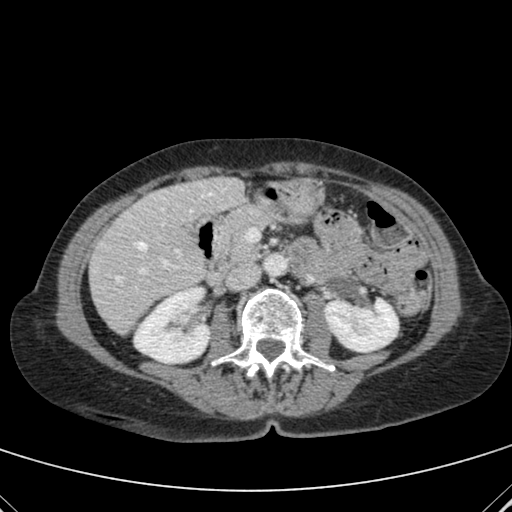 CT scan slice | Abdomen
• kidney: x1=135 y1=288 x2=209 y2=362, x1=325 y1=299 x2=397 y2=351
• liver: x1=89 y1=177 x2=244 y2=329